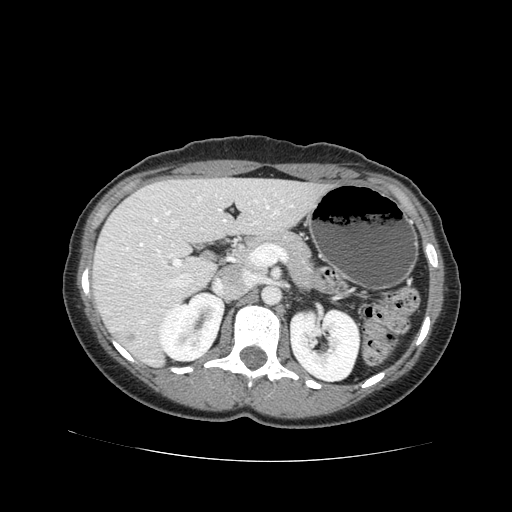

CT.

Pancreas = region(244, 233, 314, 289).